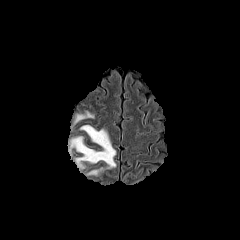
FLAIR MR.
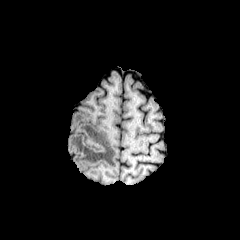
T1-weighted MRI.
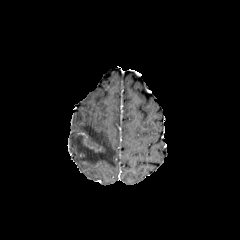
Post-contrast T1-weighted MRI of the same slice.
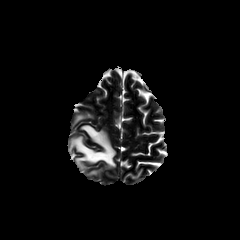
T2-weighted MRI of the same slice.
240x240 px | Brain
Edema: bounding box bbox=[70, 125, 116, 169]; bbox=[73, 112, 93, 124].